Slice 98 of 155
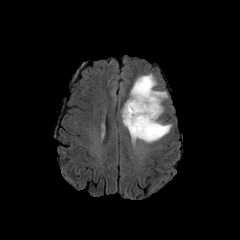
FLAIR MR.
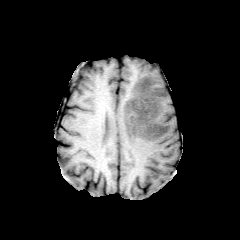
T1-weighted MR.
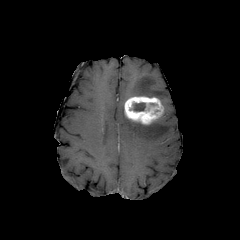
Post-contrast T1-weighted magnetic resonance.
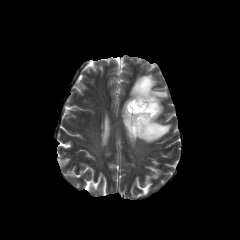
Same slice, T2-weighted MR.
The non-enhancing tumor core lies within box=[132, 103, 145, 111]. The enhancing tumor is at box=[124, 95, 163, 124]. 2 edema regions are bounded by box=[122, 108, 171, 143]; box=[130, 74, 167, 103].